Slice index 116.
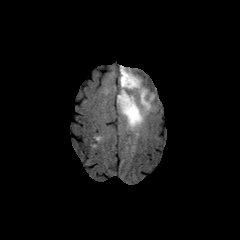
FLAIR magnetic resonance.
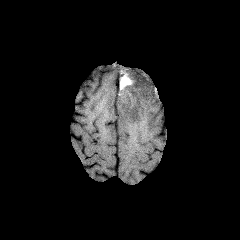
Same slice, T1-weighted MR.
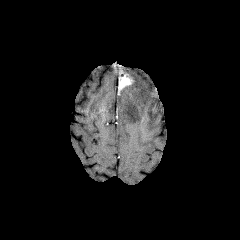
Post-contrast T1-weighted MR.
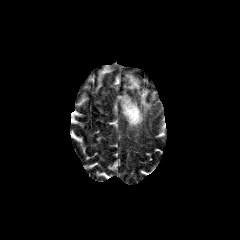
T2-weighted MRI of the same slice.
enhancing_tumor:
  - rect(118, 74, 131, 88)
edema:
  - rect(117, 65, 153, 130)